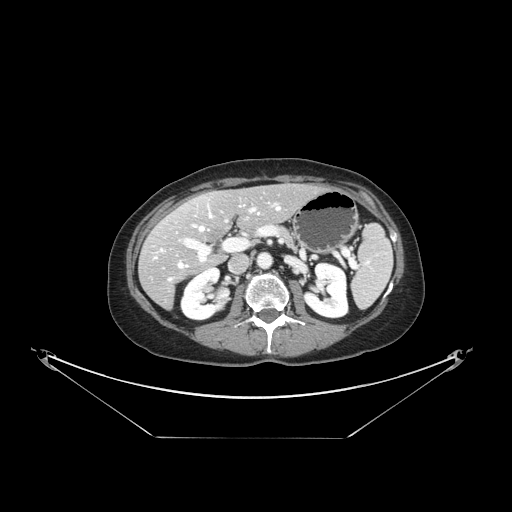

CT image; Abdomen
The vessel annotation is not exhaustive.
Hepatic vessel: bounding box [209, 214, 211, 216], [277, 207, 279, 209], [252, 207, 255, 210], [185, 239, 192, 243], [199, 253, 206, 260], [199, 226, 203, 230].